Slice index 339 | CT image 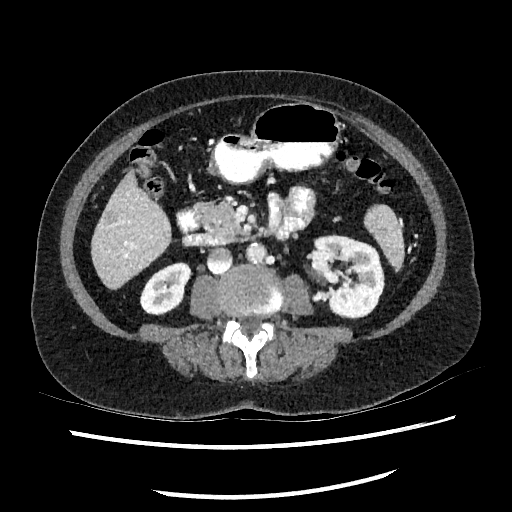 liver: 92, 172, 169, 287 | liver lesion: 106, 211, 116, 222 | kidney: 141, 263, 189, 313; 312, 236, 383, 317